Slice index 65; Brain
FLAIR MR.
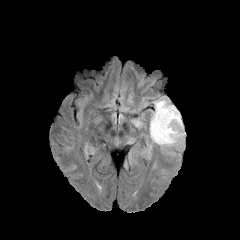
T1-weighted MRI.
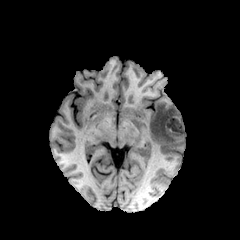
Post-contrast T1-weighted MRI.
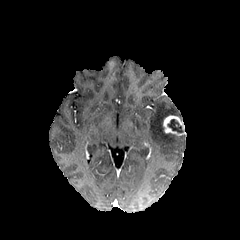
T2-weighted MR image.
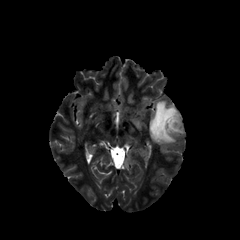
The non-enhancing tumor core lies within 167, 119, 184, 133. The enhancing tumor appears at 163, 115, 184, 134. The edema lies within 149, 99, 180, 145.